Slice index 31, CT image 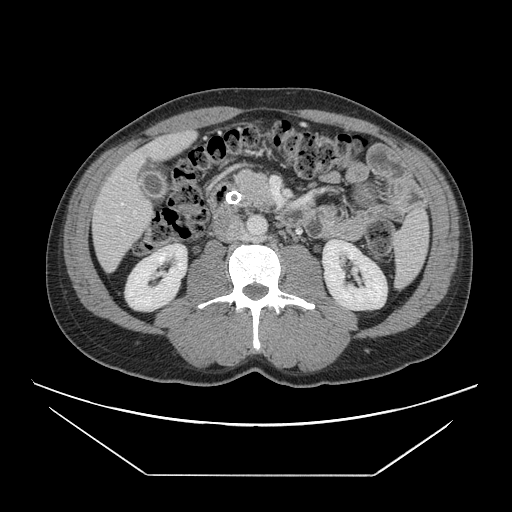 pancreas:
  - (left=235, top=171, right=267, bottom=207)